Computed tomography 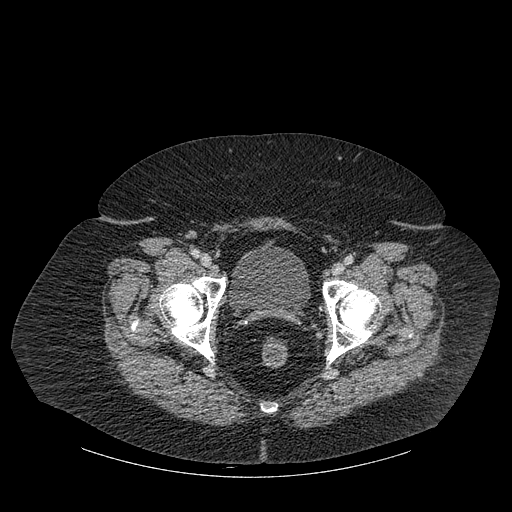

Urinary bladder: bounding box region(230, 243, 310, 322).
Bone: bounding box region(131, 320, 137, 330); region(261, 404, 277, 412); region(159, 276, 225, 361); region(323, 280, 380, 364).